FLAIR MRI.
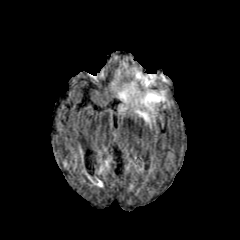
T1-weighted MR image.
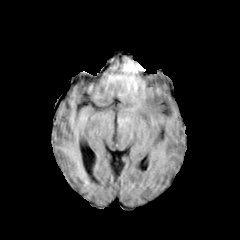
Post-contrast T1-weighted MR image.
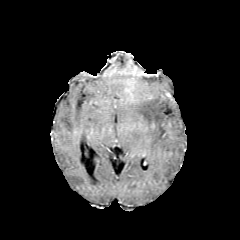
T2-weighted MRI.
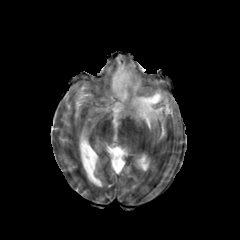
240x240.
<segmentation>
  <edema>(x1=132, y1=91, x2=165, y2=125), (x1=118, y1=82, x2=139, y2=102)</edema>
</segmentation>